Head; Field of view 240x240 mm
FLAIR magnetic resonance.
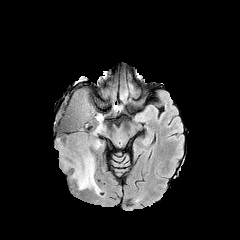
T1-weighted MRI.
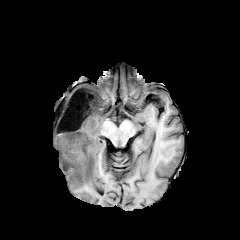
Post-contrast T1-weighted MR.
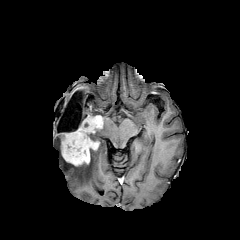
T2-weighted MR image.
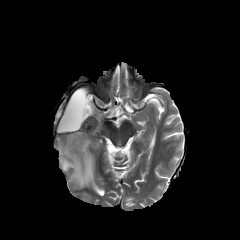
2 enhancing tumor regions are located at [61,127,99,165], [86,115,102,131]. 3 non-enhancing tumor core regions are located at [61,132,75,149], [72,92,101,124], [80,120,99,141]. 2 edema regions appear at [90,126,105,139], [62,142,102,194].